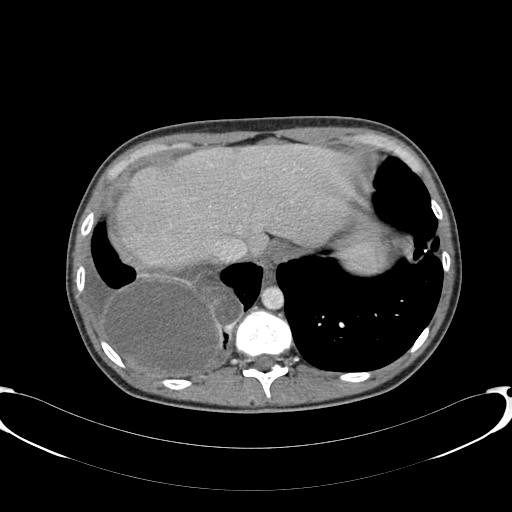
CT. The liver lies within <bbox>117, 145, 365, 268</bbox>.